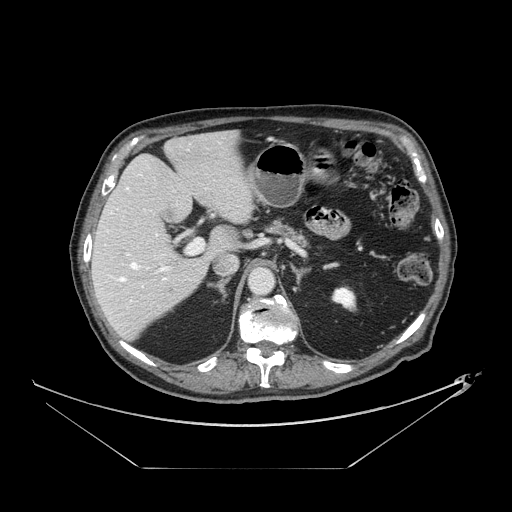

512x512 px. Computed tomography. pancreas: (270,223,306,244)